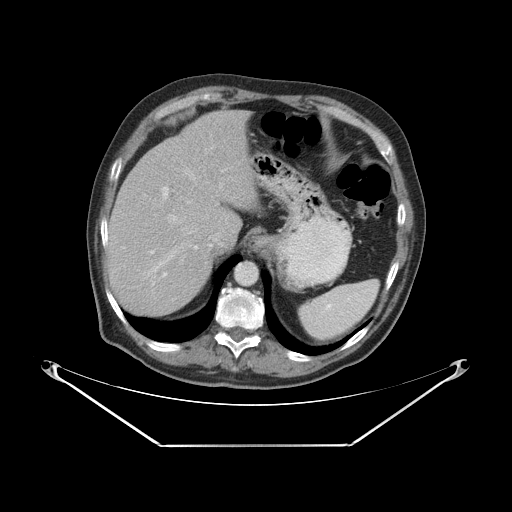
CT image, Abdomen
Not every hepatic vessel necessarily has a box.
9 hepatic vessel regions appear at {"x1": 184, "y1": 211, "x2": 187, "y2": 213}, {"x1": 150, "y1": 251, "x2": 153, "y2": 253}, {"x1": 151, "y1": 281, "x2": 154, "y2": 285}, {"x1": 161, "y1": 186, "x2": 168, "y2": 201}, {"x1": 168, "y1": 256, "x2": 171, "y2": 259}, {"x1": 160, "y1": 262, "x2": 163, "y2": 264}, {"x1": 168, "y1": 215, "x2": 180, "y2": 221}, {"x1": 189, "y1": 171, "x2": 194, "y2": 178}, {"x1": 208, "y1": 233, "x2": 220, "y2": 240}.